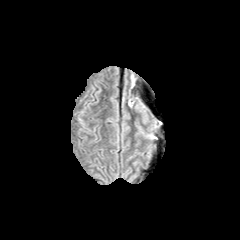
FLAIR MR.
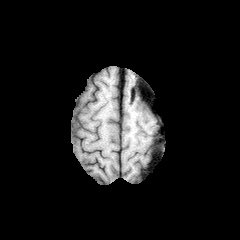
T1-weighted MR.
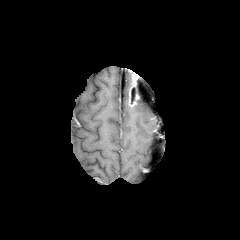
Post-contrast T1-weighted magnetic resonance of the same slice.
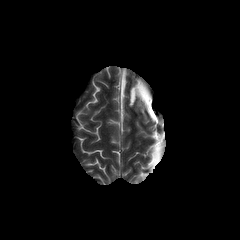
T2-weighted MRI of the same slice.
Brain
Edema at box=[141, 131, 156, 139].